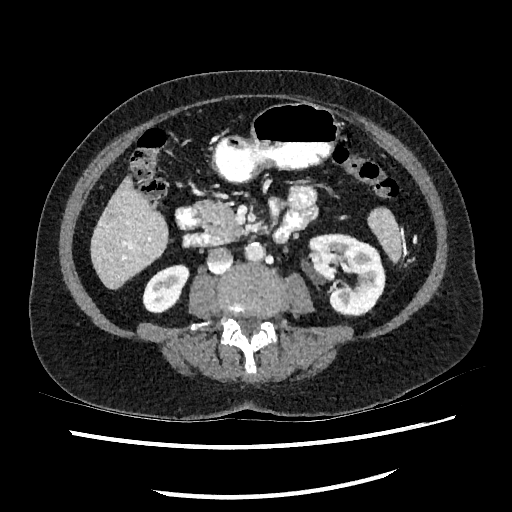
512x512 px | Computed tomography
The liver is at bbox=[90, 177, 167, 287]. 2 kidney regions appear at bbox=[310, 235, 384, 314]; bbox=[144, 266, 188, 311].